Slice 56/155. Head. Field of view 240 mm wide, 1.00 mm slice spacing.
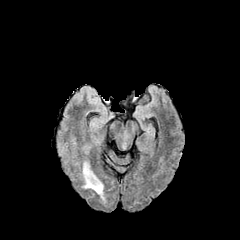
FLAIR MR.
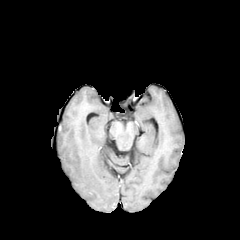
T1-weighted MRI of the same slice.
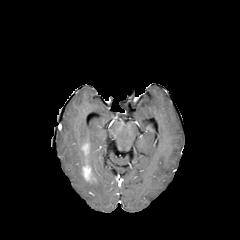
Post-contrast T1-weighted MR image of the same slice.
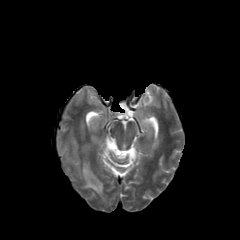
T2-weighted MR of the same slice.
Enhancing tumor: (left=82, top=166, right=93, bottom=182), (left=82, top=143, right=89, bottom=154).
Edema: (left=82, top=170, right=105, bottom=201), (left=93, top=119, right=107, bottom=126).